Abdomen; CT image; Field of view 377x377 mm; 512x512 px; Slice 38 of 134

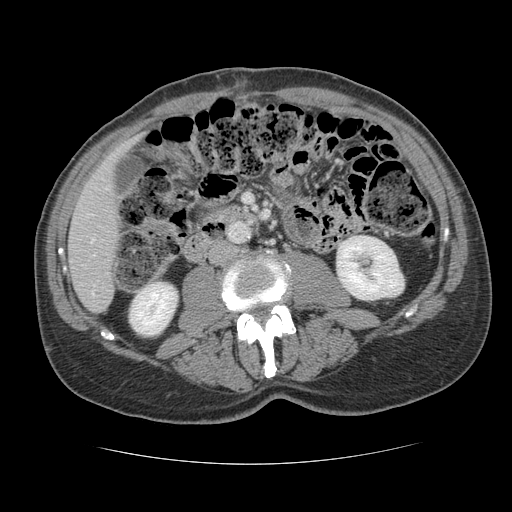

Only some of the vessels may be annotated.
hepatic vessel: (left=91, top=238, right=94, bottom=241), (left=92, top=292, right=93, bottom=295), (left=88, top=213, right=91, bottom=214)